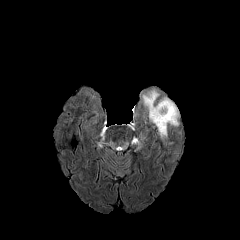
FLAIR MR.
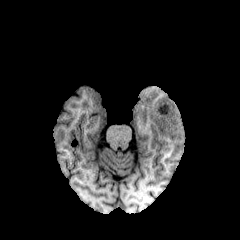
T1-weighted MRI.
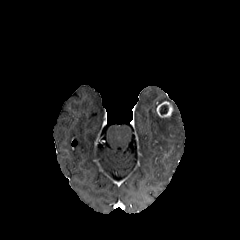
Post-contrast T1-weighted MRI.
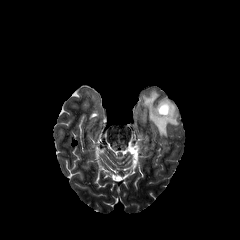
T2-weighted MRI.
Head
Annotated regions:
* non-enhancing tumor core: <bbox>159, 104, 169, 114</bbox>
* edema: <bbox>143, 89, 179, 140</bbox>
* enhancing tumor: <bbox>156, 101, 173, 117</bbox>